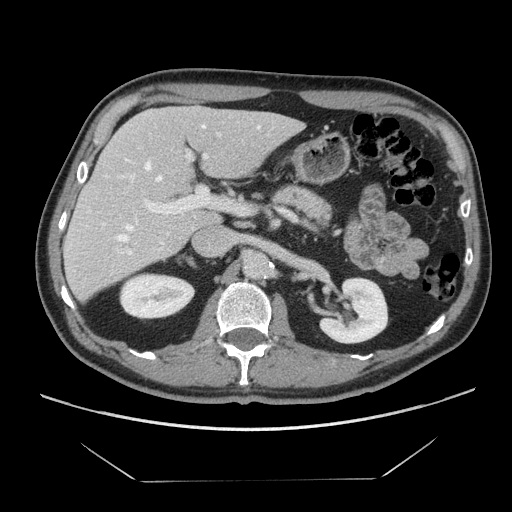

CT slice | 512x512

<segmentation>
  <pancreas>left=274, top=186, right=330, bottom=226</pancreas>
</segmentation>